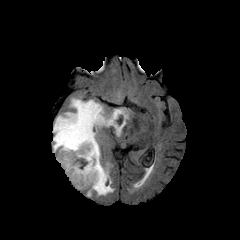
FLAIR magnetic resonance.
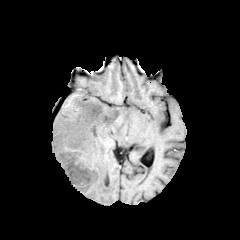
Same slice, T1-weighted magnetic resonance.
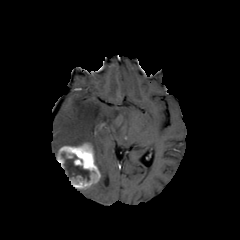
Post-contrast T1-weighted MRI of the same slice.
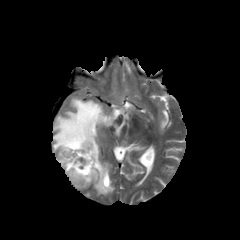
T2-weighted MR.
Head
Annotated regions:
- enhancing tumor: (56, 142, 101, 190)
- non-enhancing tumor core: (64, 156, 89, 180)
- edema: (52, 96, 128, 196)